CT. 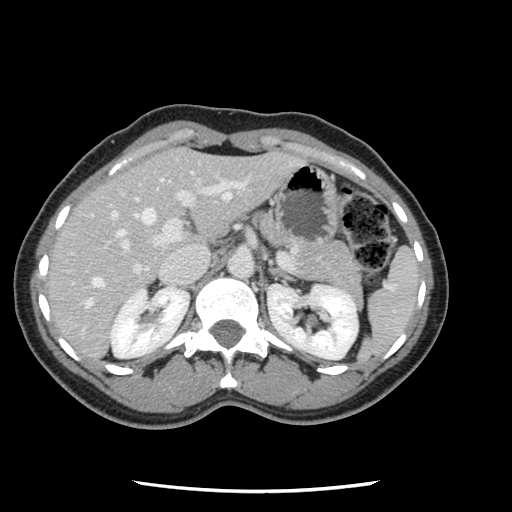
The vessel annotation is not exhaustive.
10 hepatic vessel regions appear at box=[135, 208, 154, 223]; box=[112, 212, 116, 216]; box=[86, 299, 91, 306]; box=[155, 219, 181, 242]; box=[117, 230, 124, 235]; box=[133, 264, 141, 271]; box=[177, 191, 190, 203]; box=[203, 181, 243, 198]; box=[92, 277, 102, 286]; box=[121, 240, 127, 247].